CT image | Slice 55/121 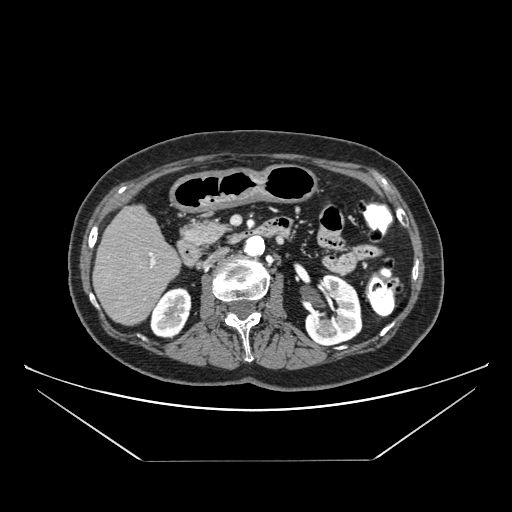
<segmentation>
  <pancreas><box>178,213,233,256</box></pancreas>
</segmentation>